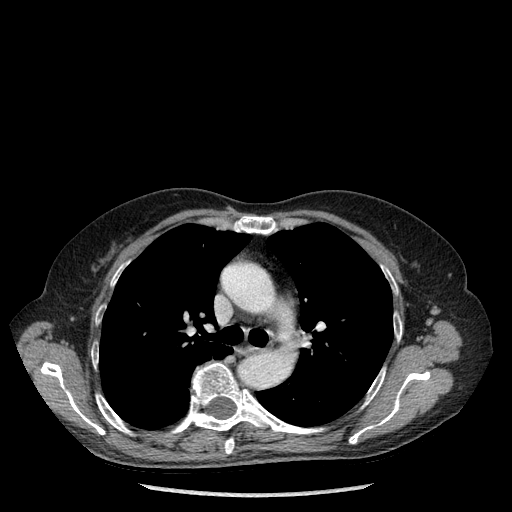

CT image; Chest

bone:
  - left=95, top=307, right=100, bottom=323
  - left=40, top=361, right=105, bottom=434
  - left=224, top=438, right=234, bottom=453
  - left=110, top=264, right=123, bottom=285
  - left=349, top=371, right=430, bottom=443
  - left=381, top=265, right=397, bottom=293
  - left=393, top=313, right=402, bottom=341
  - left=96, top=394, right=132, bottom=435
  - left=234, top=215, right=277, bottom=234
  - left=362, top=367, right=385, bottom=408
  - left=91, top=347, right=98, bottom=367
  - left=164, top=362, right=323, bottom=437
lung:
  - left=257, top=223, right=393, bottom=426
  - left=99, top=224, right=250, bottom=429
  - left=248, top=329, right=267, bottom=346